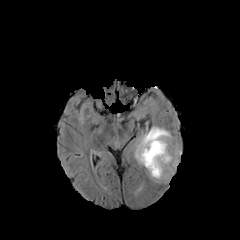
FLAIR MRI.
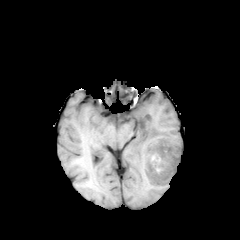
T1-weighted MR of the same slice.
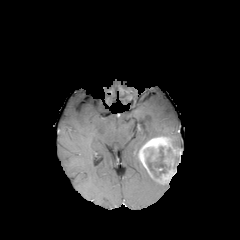
Same slice, post-contrast T1-weighted MR.
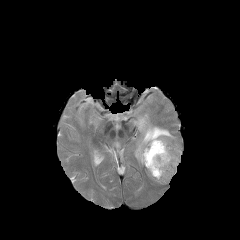
T2-weighted MR image.
Brain
Enhancing tumor — <bbox>156, 168, 175, 184</bbox>, <bbox>138, 136, 182, 178</bbox>.
Non-enhancing tumor core — <bbox>146, 146, 179, 179</bbox>.
Edema — <bbox>130, 121, 181, 166</bbox>.